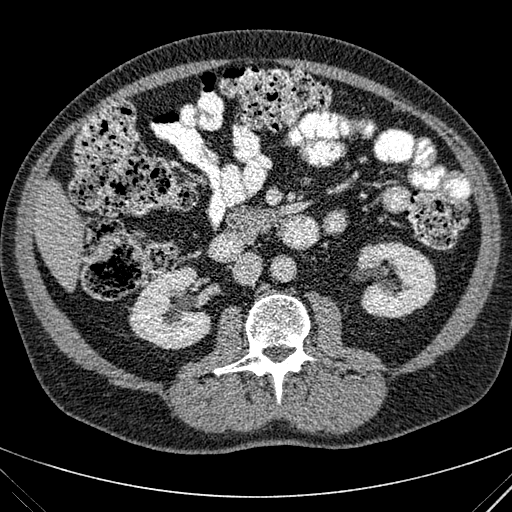

Image size 512x512; Liver; CT image
{
  "liver": [
    "l=35, t=181, r=82, b=290"
  ],
  "kidney": [
    "l=357, t=242, r=435, b=317",
    "l=130, t=267, r=215, b=348"
  ]
}